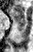

Magnetic resonance
{"posterior_hippocampus": ["[18,22,24,31]"], "anterior_hippocampus": ["[12,6,24,21]"]}